FLAIR MR image.
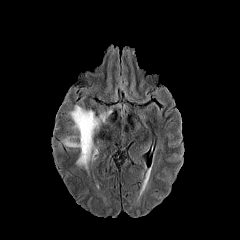
T1-weighted MRI.
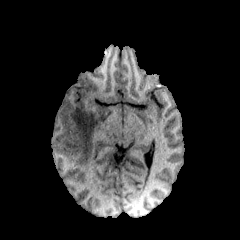
Post-contrast T1-weighted MRI.
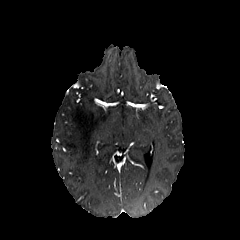
T2-weighted magnetic resonance.
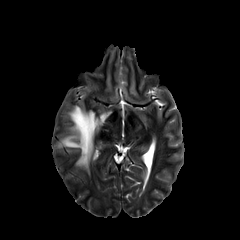
Brain
The edema appears at (62,105,106,169).